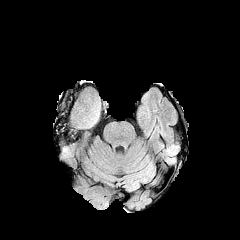
FLAIR MR image.
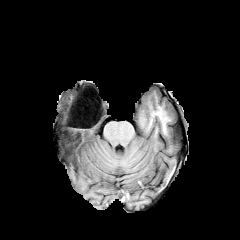
T1-weighted MR image.
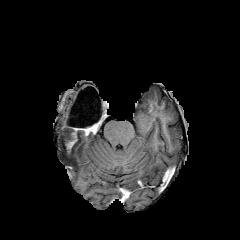
Post-contrast T1-weighted MRI.
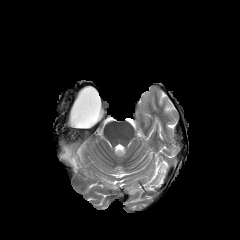
T2-weighted magnetic resonance of the same slice.
<segmentation>
  <non-enhancing_tumor_core>75 94 99 125, 76 128 91 135</non-enhancing_tumor_core>
</segmentation>